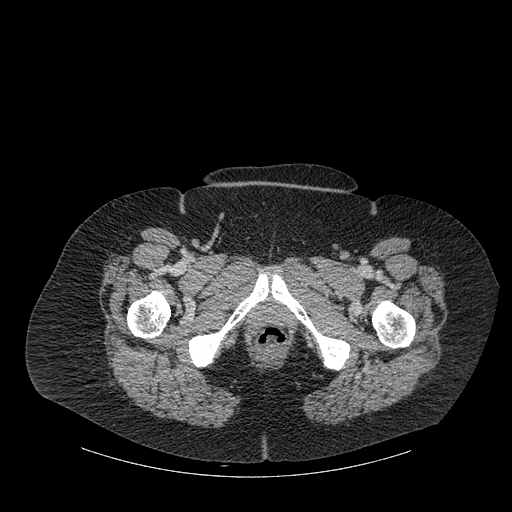 512x512 px | CT image

3 bone regions appear at {"x1": 127, "y1": 291, "x2": 170, "y2": 338}, {"x1": 189, "y1": 273, "x2": 349, "y2": 369}, {"x1": 372, "y1": 300, "x2": 415, "y2": 347}.